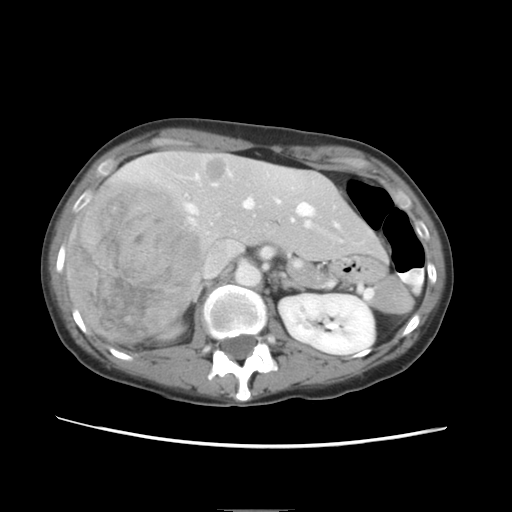
512x512 | CT image | Abdomen
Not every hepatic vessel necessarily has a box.
Hepatic vessel: bounding box rect(244, 198, 252, 207); rect(186, 204, 197, 214); rect(305, 220, 310, 226); rect(192, 173, 199, 179); rect(335, 223, 338, 225); rect(297, 202, 313, 214); rect(190, 217, 195, 223); rect(276, 198, 279, 202); rect(228, 169, 230, 174).
Liver tumor: bounding box rect(68, 181, 203, 342); rect(205, 156, 227, 183).